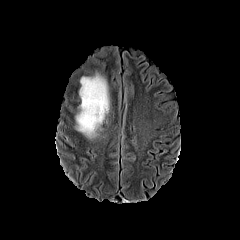
FLAIR MRI.
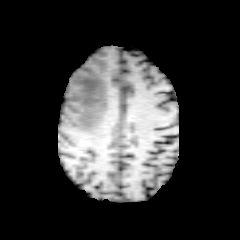
T1-weighted magnetic resonance.
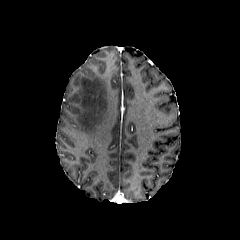
Same slice, post-contrast T1-weighted MR.
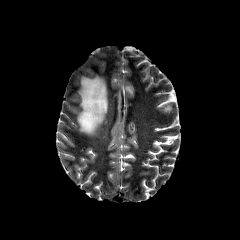
T2-weighted magnetic resonance.
Head
The edema is located at l=76, t=76, r=109, b=137.